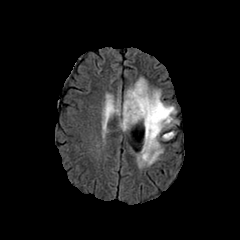
FLAIR magnetic resonance.
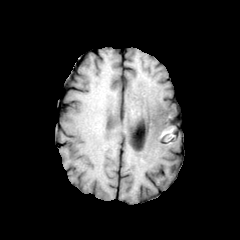
Same slice, T1-weighted MR image.
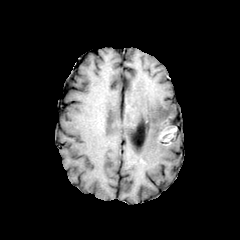
Post-contrast T1-weighted MRI of the same slice.
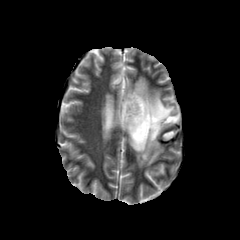
T2-weighted MRI of the same slice.
240x240
2 non-enhancing tumor core regions appear at 122:97:137:113, 140:102:175:140. The edema is bounded by 103:78:178:166.